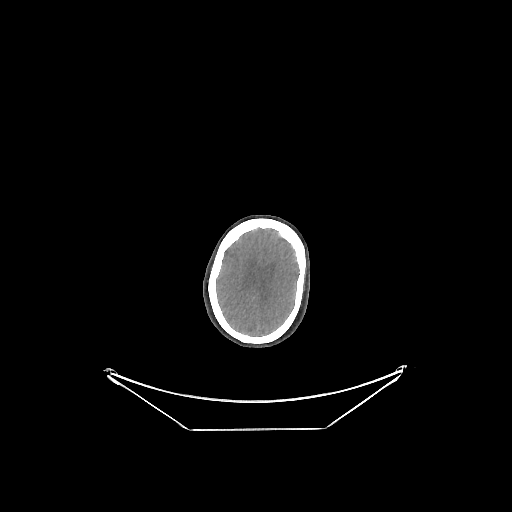
Brain. Image size 512x512. Computed tomography. Annotated regions:
• brain: box=[216, 228, 299, 336]